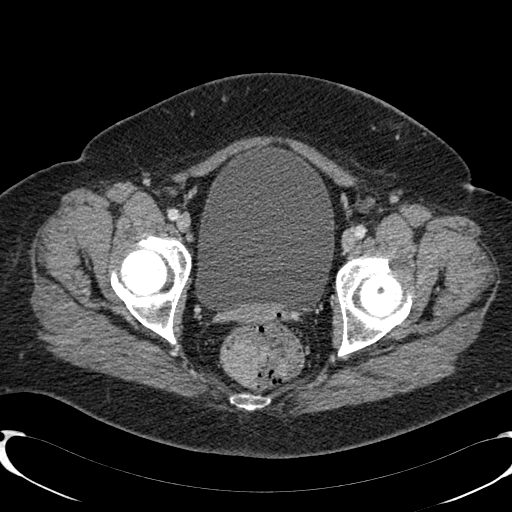 CT scan slice. Lower abdomen. Image size 512x512.
* urinary bladder: box=[196, 145, 333, 310]